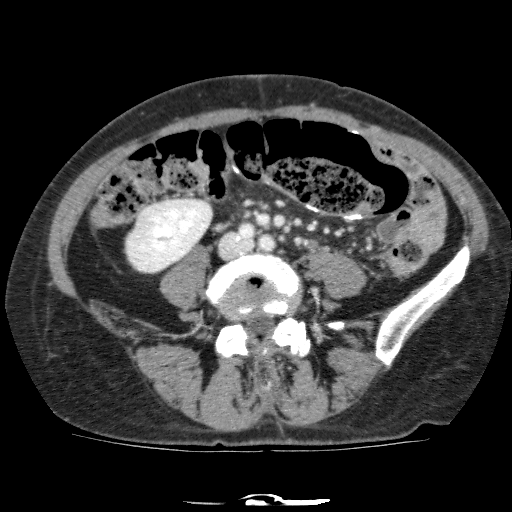
Abdomen, CT scan slice
kidney: rect(127, 199, 211, 271)